CT scan slice | Liver | Slice 213 of 333 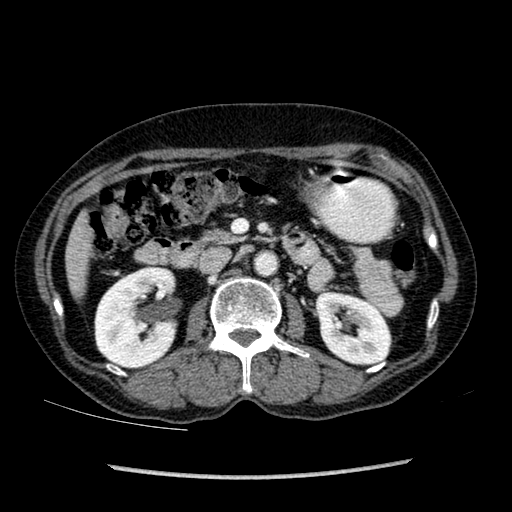

kidney:
  - (318,294,389,363)
  - (95,268,174,367)
liver:
  - (67,215,90,289)